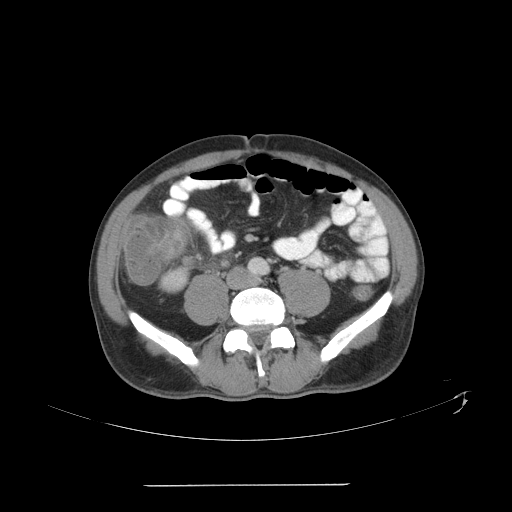 Image size 512x512; CT image
The colon tumor is located at 146, 218, 189, 261.